Slice index 63.
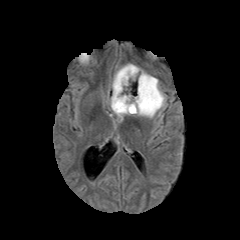
FLAIR magnetic resonance.
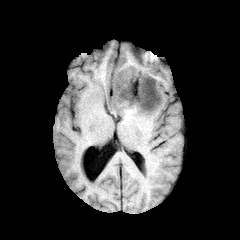
T1-weighted MR.
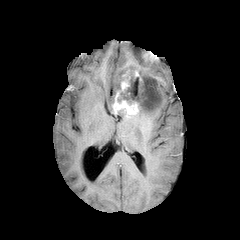
Post-contrast T1-weighted MRI of the same slice.
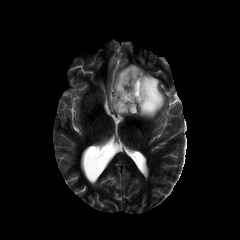
T2-weighted MRI of the same slice.
3 edema regions are located at 124,80,135,91; 105,63,167,121; 114,113,126,124. 2 non-enhancing tumor core regions are bounded by 118,71,128,89; 118,75,142,105. The enhancing tumor appears at 112,76,138,114.